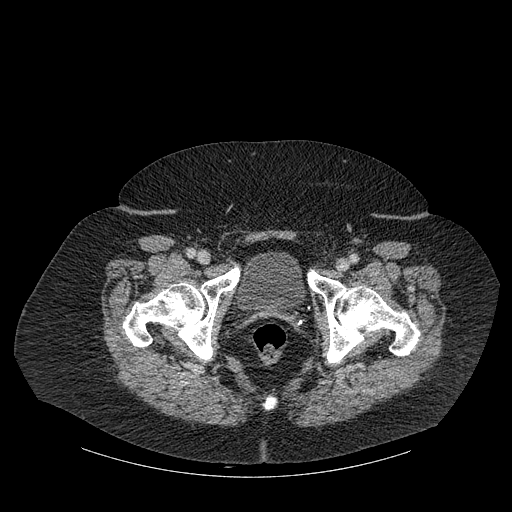

CT, Pelvis
Segmented structures:
• bone: box=[307, 270, 419, 362]; box=[122, 267, 239, 360]; box=[264, 397, 275, 408]
• urinary bladder: box=[234, 251, 306, 321]